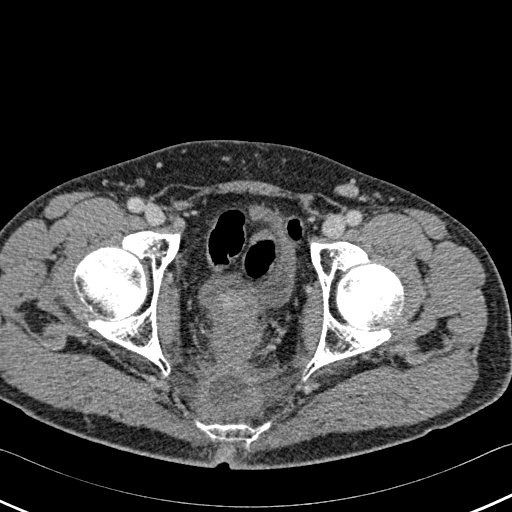
CT slice | 512x512 px | Lower abdomen
{"bone": ["74:231:179:375", "303:242:403:380", "196:421:270:445"], "urinary_bladder": ["199:215:295:318"]}